FLAIR MRI.
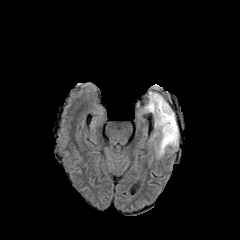
T1-weighted magnetic resonance.
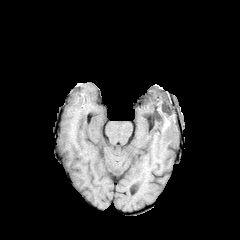
Post-contrast T1-weighted MRI.
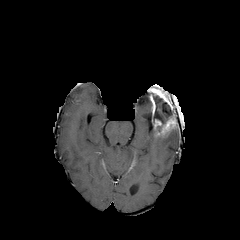
T2-weighted magnetic resonance.
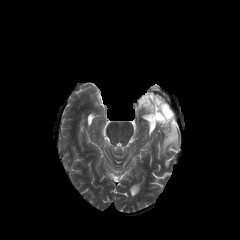
Image size 240x240, Head
2 edema regions are located at <bbox>151, 130, 179, 158</bbox>, <bbox>142, 98, 150, 113</bbox>. The non-enhancing tumor core is bounded by <bbox>146, 92, 174, 124</bbox>. 2 enhancing tumor regions appear at <bbox>154, 113, 177, 133</bbox>, <bbox>148, 86, 169, 114</bbox>.